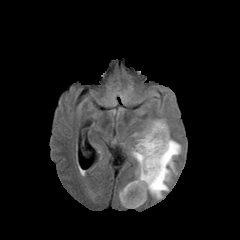
FLAIR MR image.
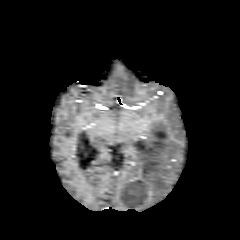
Same slice, T1-weighted MRI.
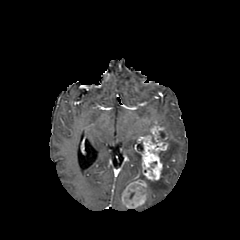
Post-contrast T1-weighted MR.
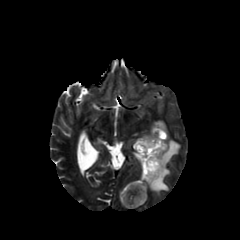
Same slice, T2-weighted MRI.
Head.
Segmented structures:
- edema: {"x1": 132, "y1": 150, "x2": 141, "y2": 176}, {"x1": 148, "y1": 137, "x2": 181, "y2": 198}
- enhancing tumor: {"x1": 134, "y1": 124, "x2": 168, "y2": 180}, {"x1": 120, "y1": 179, "x2": 147, "y2": 208}